Image width 240 mm
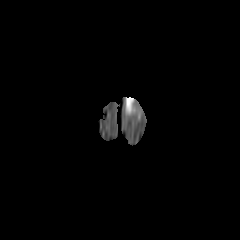
FLAIR magnetic resonance.
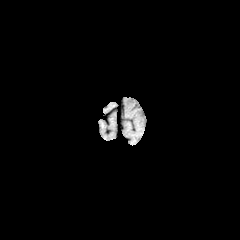
T1-weighted magnetic resonance.
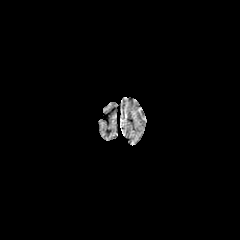
Post-contrast T1-weighted MR.
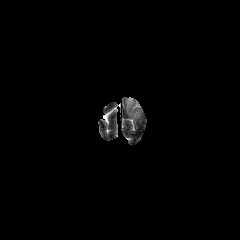
Same slice, T2-weighted MR.
• edema: [x1=126, y1=97, x2=140, y2=120]